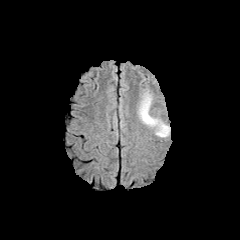
FLAIR magnetic resonance.
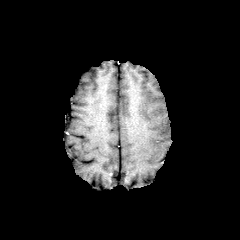
T1-weighted magnetic resonance of the same slice.
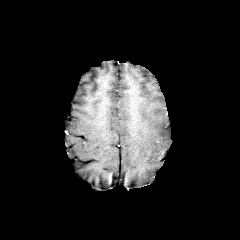
Post-contrast T1-weighted MR.
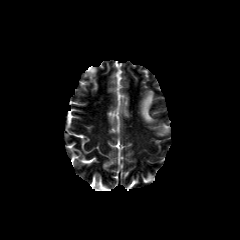
Same slice, T2-weighted MR.
<segmentation>
  <edema>(left=138, top=89, right=170, bottom=137)</edema>
</segmentation>